CT scan slice | Chest
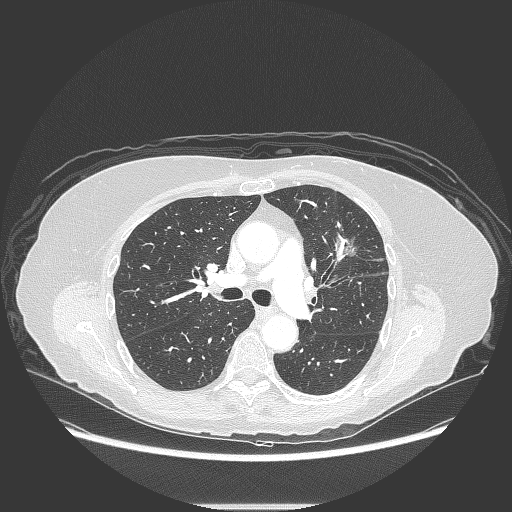 • lung tumor: (335,235,359,263)